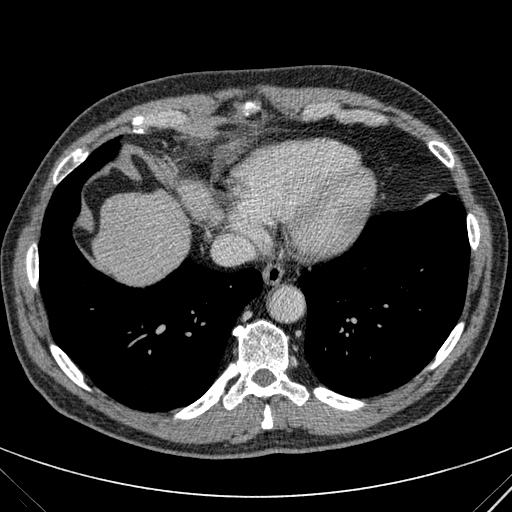

CT | Abdomen

Liver: {"x1": 94, "y1": 191, "x2": 190, "y2": 284}, {"x1": 177, "y1": 180, "x2": 222, "y2": 226}.